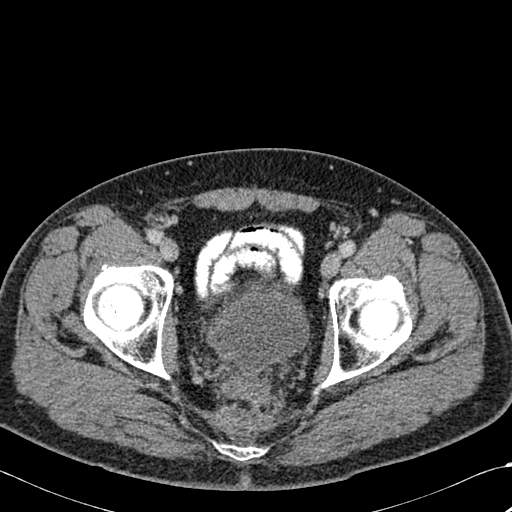
CT scan slice
Bone: bounding box box(217, 445, 263, 460); box(83, 265, 173, 379); box(322, 275, 411, 387).